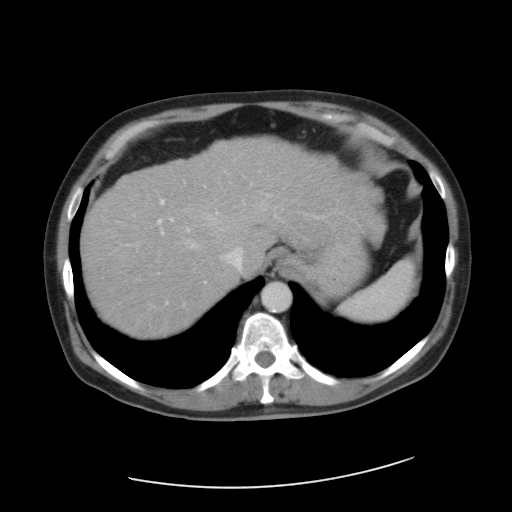

CT; Abdomen
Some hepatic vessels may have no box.
hepatic_vessel:
  - l=186, t=227, r=189, b=231
  - l=170, t=219, r=172, b=220
  - l=202, t=211, r=217, b=225
  - l=185, t=240, r=197, b=247
  - l=221, t=256, r=222, b=258
  - l=160, t=199, r=164, b=204
  - l=160, t=228, r=163, b=234
  - l=217, t=228, r=221, b=230
  - l=137, t=243, r=138, b=245
  - l=127, t=244, r=129, b=245
  - l=157, t=219, r=161, b=225